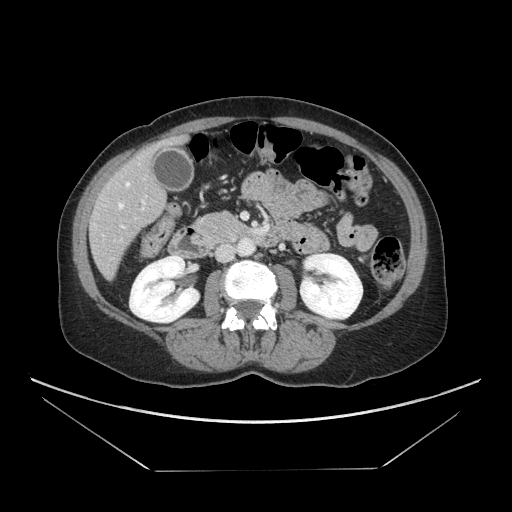 Abdomen | 512x512 | Computed tomography

pancreas:
  - <box>194,211,255,245</box>